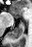 Medial temporal lobe | Magnetic resonance | 32x47

The anterior hippocampus is at 9:11:18:18. The posterior hippocampus lies within 9:22:24:39.